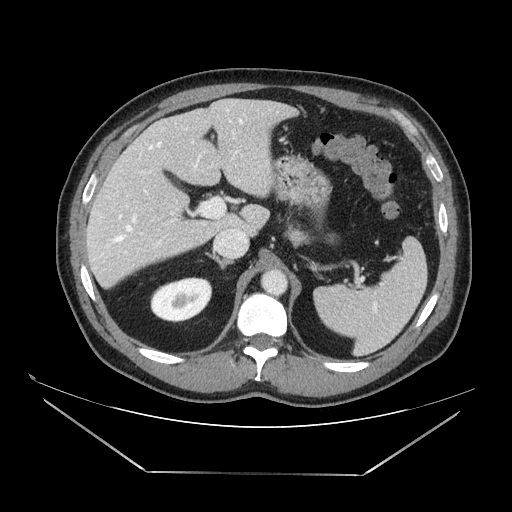 512x512 px | CT slice | Abdomen
{
  "pancreas": [
    "[322, 230, 340, 246]",
    "[284, 221, 313, 244]"
  ]
}